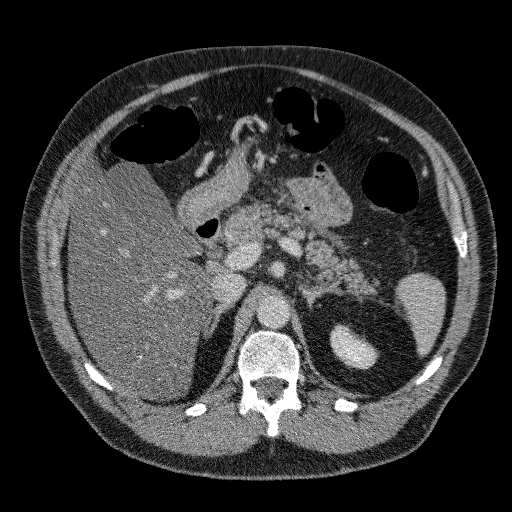

512x512. CT scan slice.

The liver is located at x1=68, y1=155, x2=213, y2=399. The kidney is bounded by x1=332, y1=327, x2=373, y2=365.